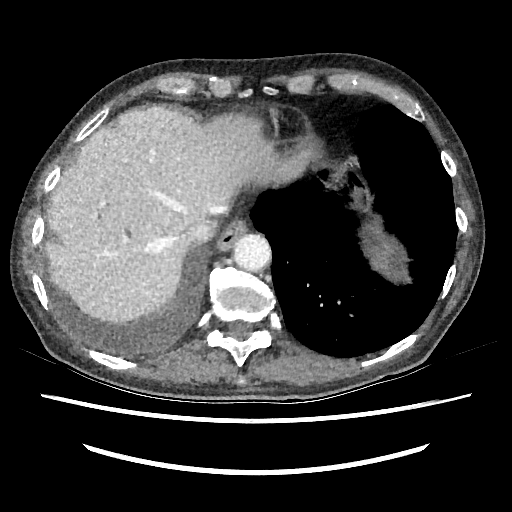

CT slice
Liver: bounding box (46,107,283,320).